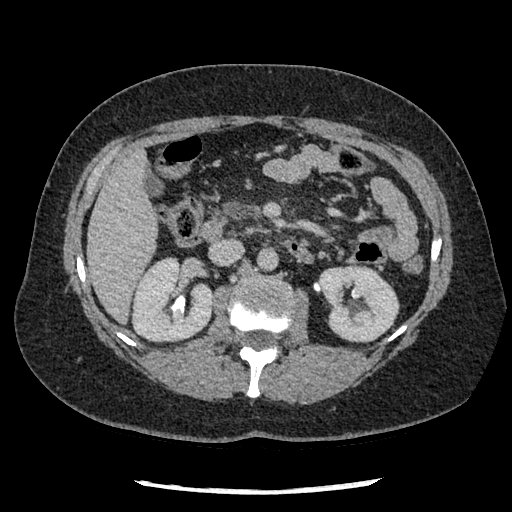
512x512 px. Abdomen. CT scan slice.

Pancreas = x1=224 y1=201 x2=254 y2=220.